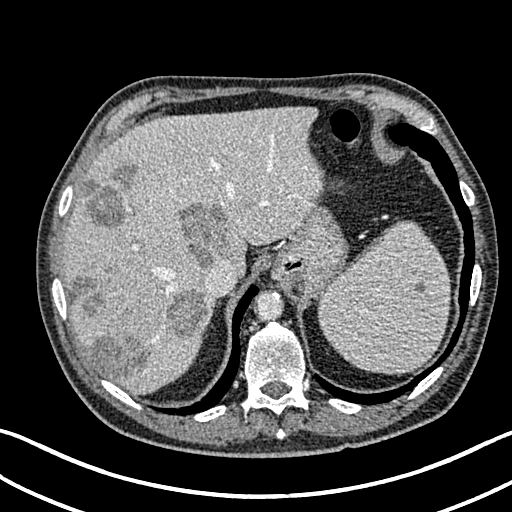

512x512. CT. Liver.

liver:
  - 64:108:328:392
focal_liver_lesion:
  - 166:289:205:337
  - 85:179:125:229
  - 175:152:184:166
  - 86:334:150:379
  - 72:277:102:315
  - 180:203:232:266
  - 114:163:138:186